MR
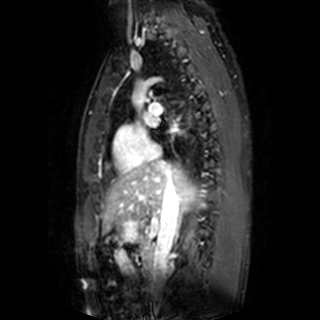
Left atrium — l=145, t=113, r=157, b=126.